FLAIR MRI.
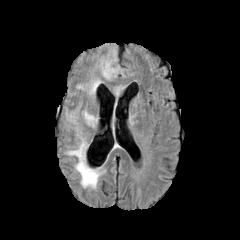
T1-weighted MR.
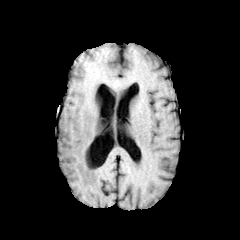
Post-contrast T1-weighted magnetic resonance.
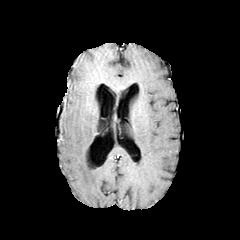
T2-weighted MR image.
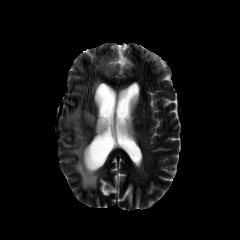
Brain
{"edema": ["101, 54, 118, 78", "66, 113, 101, 189", "89, 80, 100, 94", "84, 111, 97, 125"]}